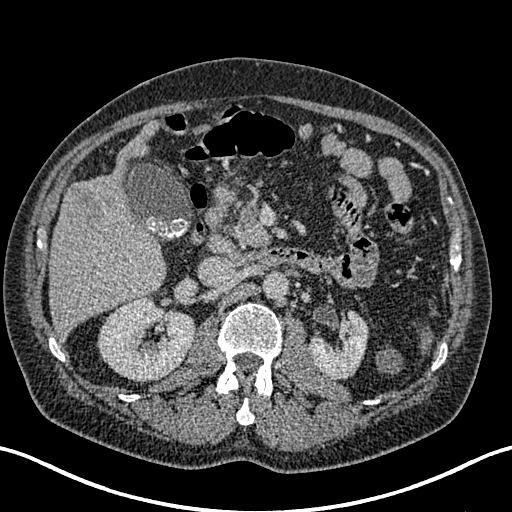

Computed tomography, Image size 512x512
The liver lesion appears at box(67, 184, 105, 222). The liver appears at box(48, 121, 166, 339). 2 kidney regions are bounded by box(99, 298, 194, 380); box(310, 312, 367, 378).